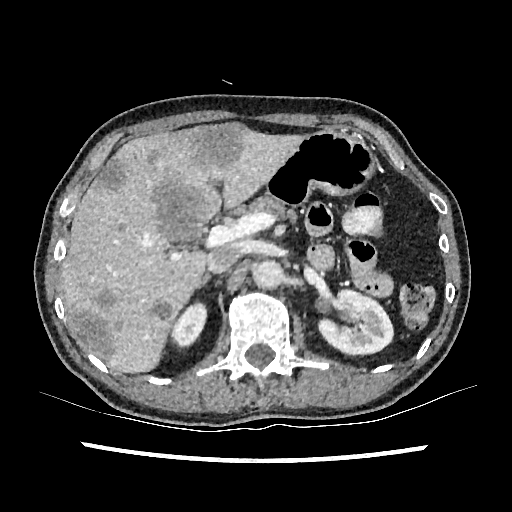
CT image

3 kidney regions are bounded by 319, 290, 394, 358; 172, 304, 205, 345; 320, 288, 330, 297. The liver appears at 63, 131, 302, 371. 8 focal liver lesion regions are located at 73, 312, 113, 354; 148, 302, 171, 320; 96, 158, 127, 189; 182, 124, 248, 168; 147, 150, 160, 164; 95, 289, 117, 308; 114, 322, 121, 330; 152, 182, 201, 241.